Slice 156/188. CT image. Image width 330 mm. 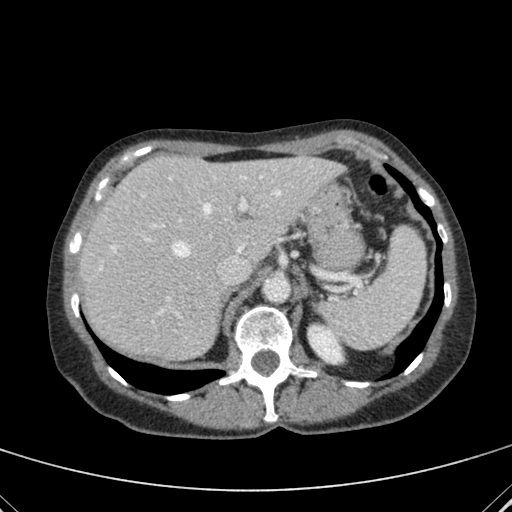

The kidney lies within rect(310, 326, 341, 362). The liver lies within rect(79, 156, 337, 359).